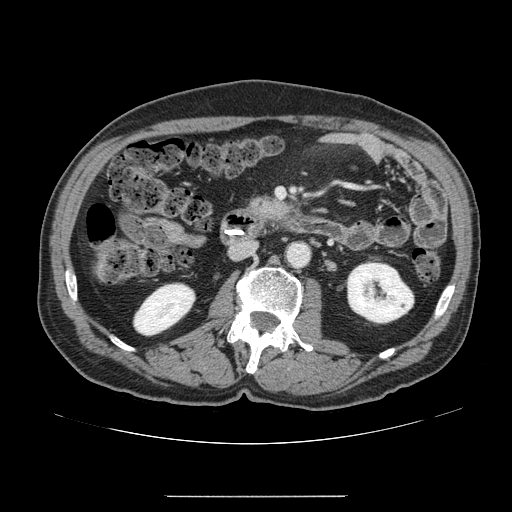 CT scan slice

Pancreatic tumor: bounding box l=250, t=196, r=289, b=217.
Pancreas: bounding box l=247, t=193, r=295, b=218.